Prostate, Field of view 200 mm wide, 3.60 mm slice spacing
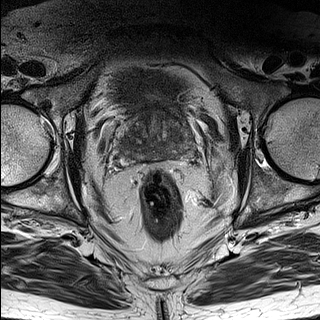
T2-weighted magnetic resonance.
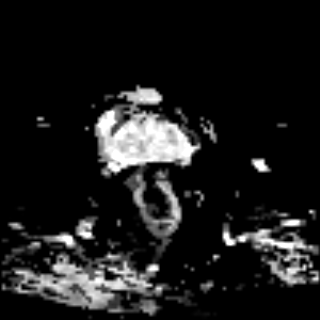
ADC MR image.
The prostate is at 118,112,194,165.